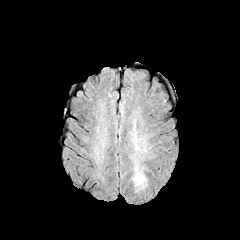
FLAIR magnetic resonance.
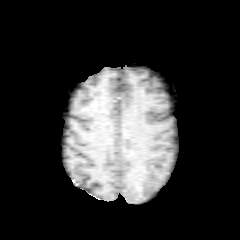
T1-weighted MR of the same slice.
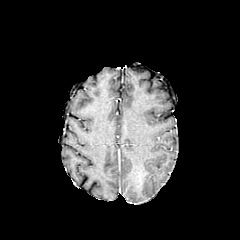
Same slice, post-contrast T1-weighted magnetic resonance.
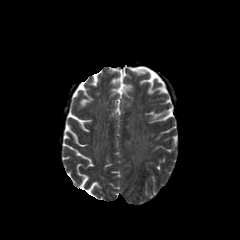
T2-weighted MR image.
Head
{
  "edema": [
    "bbox(135, 174, 143, 184)"
  ]
}